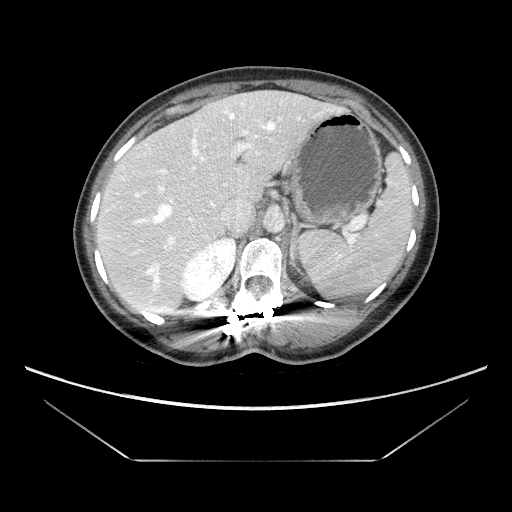

CT scan slice.
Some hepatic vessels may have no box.
9 hepatic vessel regions appear at 164 235 174 250, 184 217 193 221, 268 124 272 127, 220 198 250 230, 233 143 250 155, 152 199 175 222, 161 169 166 173, 192 146 201 159, 211 173 214 178.